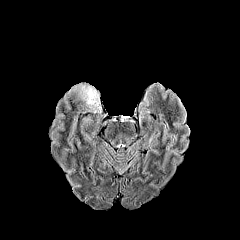
FLAIR MR.
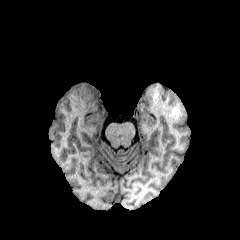
Same slice, T1-weighted magnetic resonance.
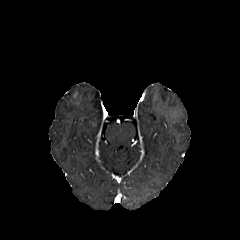
Post-contrast T1-weighted MR.
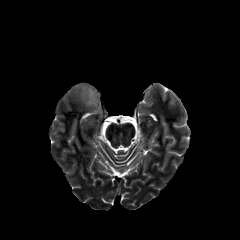
Same slice, T2-weighted MR image.
240x240 px | Head
2 edema regions are bounded by 81,118,93,130; 72,83,102,114.